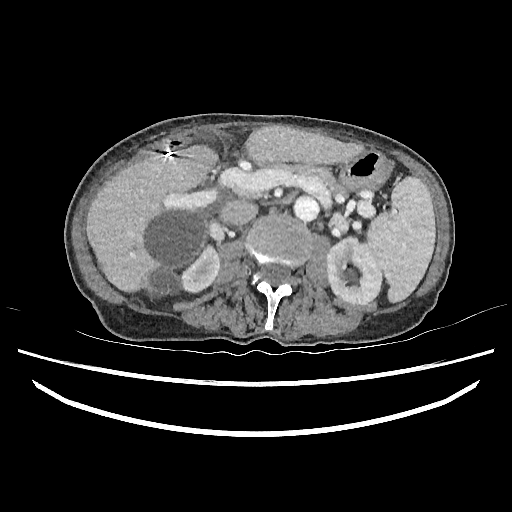 CT scan slice
Kidney at left=210, top=223, right=221, bottom=239; left=182, top=246, right=219, bottom=291; left=327, top=237, right=381, bottom=304.
Liver lesion at left=144, top=192, right=225, bottom=297.
Liver at left=246, top=127, right=359, bottom=165; left=87, top=145, right=217, bottom=294.